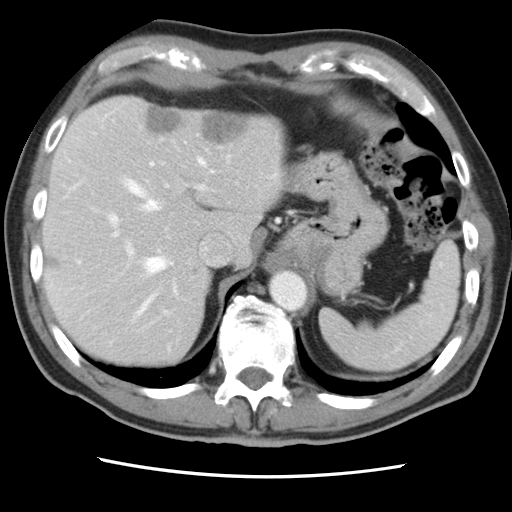

Abdomen. CT. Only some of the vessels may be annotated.
Most prominent 15 of 17 hepatic vessel regions — box=[151, 163, 153, 164]; box=[174, 286, 176, 292]; box=[137, 298, 150, 314]; box=[165, 311, 167, 313]; box=[145, 257, 172, 272]; box=[110, 215, 117, 223]; box=[114, 232, 117, 235]; box=[144, 200, 159, 209]; box=[197, 185, 205, 188]; box=[210, 170, 213, 172]; box=[127, 244, 132, 253]; box=[227, 155, 229, 159]; box=[126, 181, 143, 195]; box=[199, 158, 204, 164]; box=[78, 260, 80, 262].
Liver tumor — box=[203, 115, 249, 142]; box=[147, 107, 182, 132].